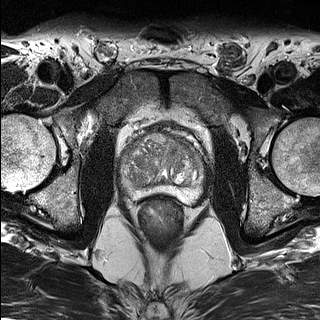
T2-weighted MR.
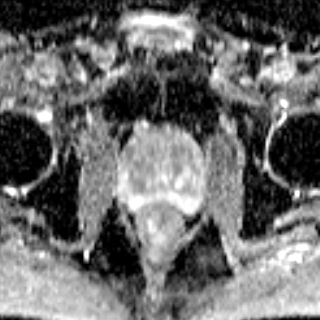
Same slice, ADC MR image.
Pelvis; 320x320 px
- prostate transition zone: 122,133,203,188
- prostate peripheral zone: 119,157,204,203